CT. Slice index 20.

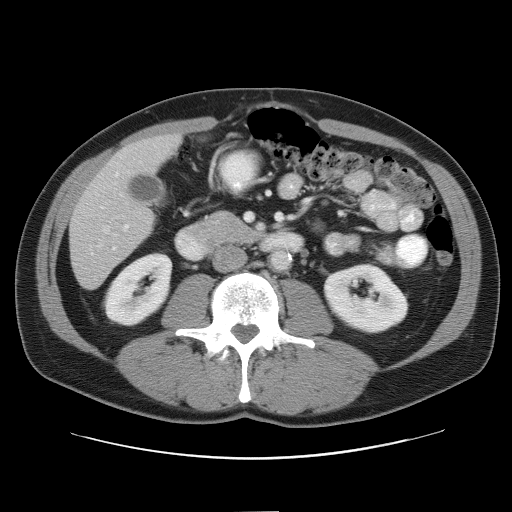

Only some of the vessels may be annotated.
<segmentation>
  <hepatic_vessel>region(116, 173, 117, 176); region(101, 207, 103, 208); region(97, 242, 101, 247); region(120, 193, 122, 195); region(114, 234, 115, 235); region(90, 247, 92, 254); region(139, 161, 140, 162); region(112, 247, 115, 250); region(123, 225, 127, 230); region(114, 182, 116, 183); region(103, 226, 108, 233)</hepatic_vessel>
</segmentation>